CT slice. Pelvis. Slice index 59.
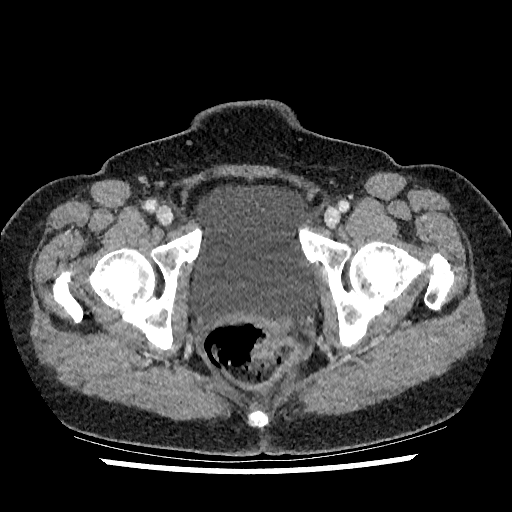
Urinary bladder = (left=189, top=185, right=321, bottom=325).